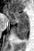

Hippocampus. MRI slice.
anterior_hippocampus:
  - 5 8 28 25
posterior_hippocampus:
  - 13 26 28 39